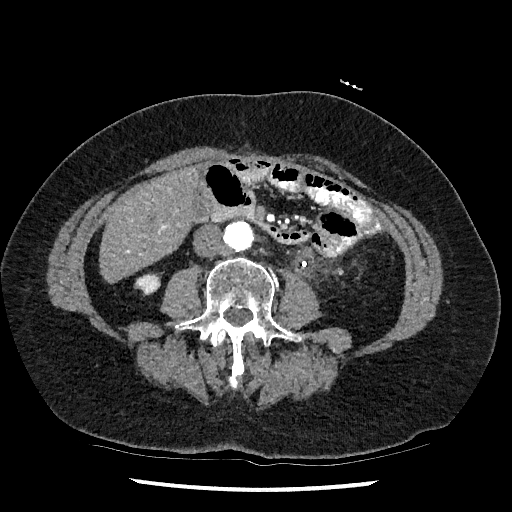
CT slice
{"liver": ["bbox(98, 165, 201, 282)"], "kidney": ["bbox(136, 275, 159, 293)"]}